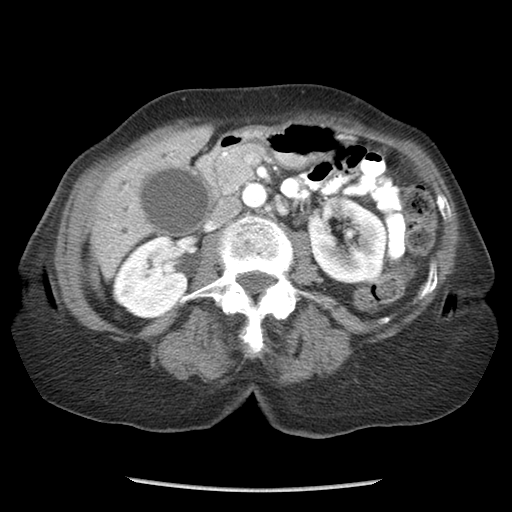
CT; Image size 512x512
The pancreas appears at (left=213, top=143, right=263, bottom=193).